Image size 512x512; Abdomen; Computed tomography
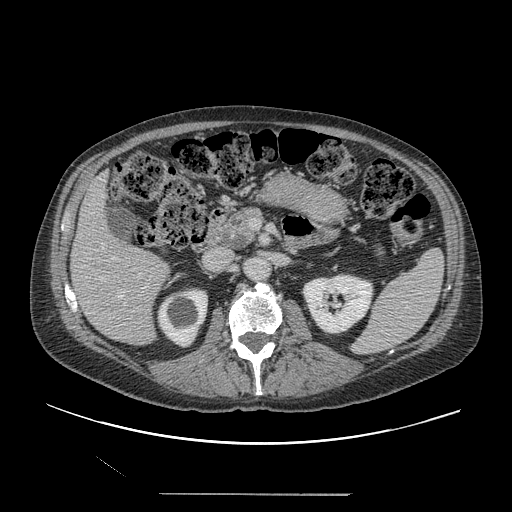

Pancreas = x1=211 y1=206 x2=263 y2=250.